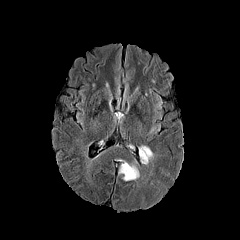
FLAIR MR.
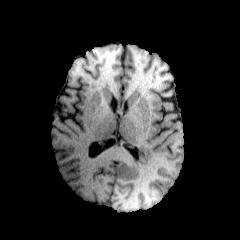
T1-weighted MR.
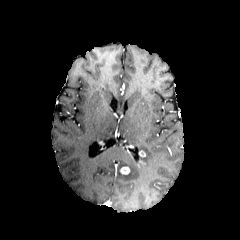
Same slice, post-contrast T1-weighted MRI.
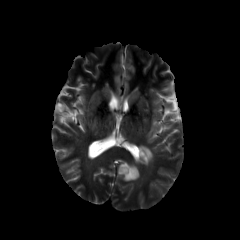
T2-weighted MR image of the same slice.
240x240 | Head
<segmentation>
  <enhancing_tumor>120:166:129:174</enhancing_tumor>
  <edema>115:159:139:180, 147:126:156:137, 138:145:153:165</edema>
</segmentation>